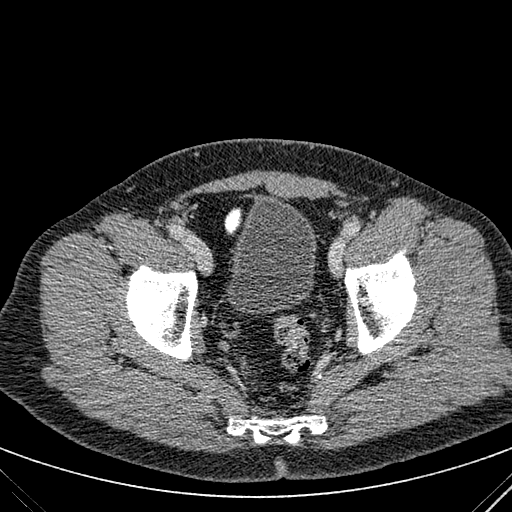
Pelvis | CT scan slice

Segmented structures:
- urinary bladder: (224, 197, 319, 315)